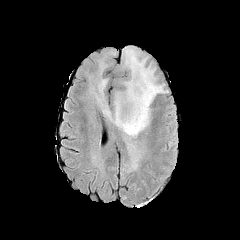
FLAIR MRI.
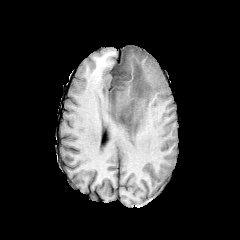
T1-weighted MR image.
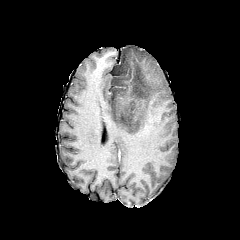
Same slice, post-contrast T1-weighted MR image.
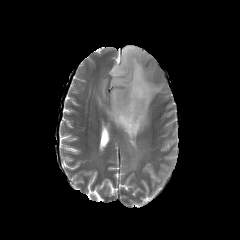
T2-weighted MR image of the same slice.
240x240 px, Head
Segmented structures:
- non-enhancing tumor core: region(118, 100, 134, 122); region(131, 80, 142, 98)
- edema: region(106, 46, 165, 171)